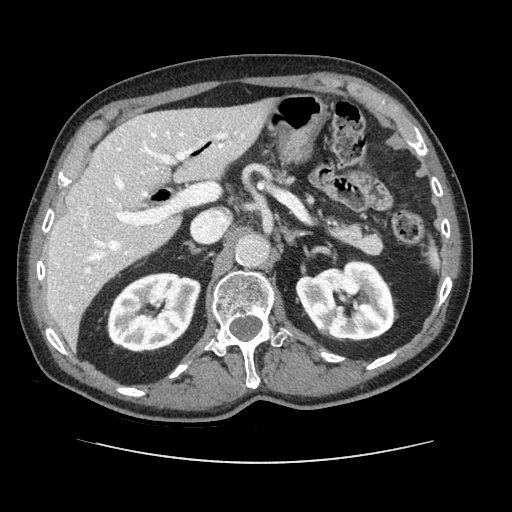 512x512 px. Abdomen. CT. Annotated regions:
- pancreas: 329 223 382 254